Abdomen; Field of view 373x373 mm; CT slice

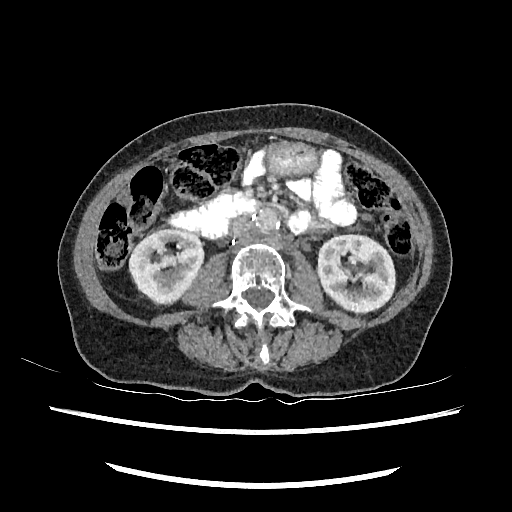

Kidney = [129,228,203,302], [318,235,394,311].